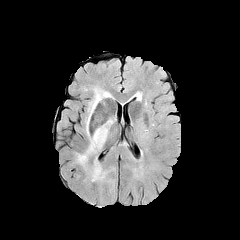
FLAIR MRI.
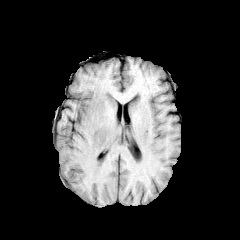
T1-weighted MRI.
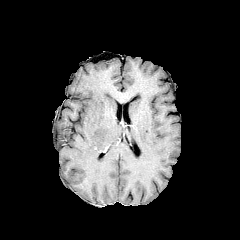
Post-contrast T1-weighted MR image.
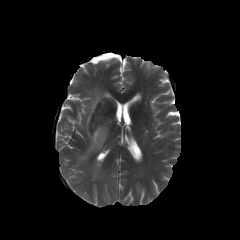
T2-weighted magnetic resonance.
Brain | Image size 240x240
Edema: bounding box bbox(91, 157, 107, 181); bbox(77, 87, 114, 168).